Field of view 240x240 mm
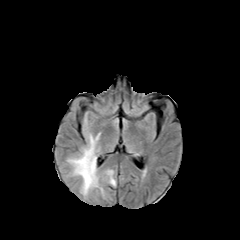
FLAIR MR.
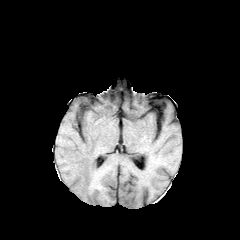
T1-weighted MR.
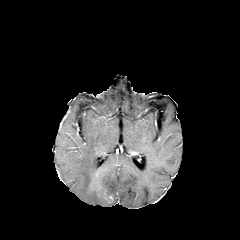
Same slice, post-contrast T1-weighted MR image.
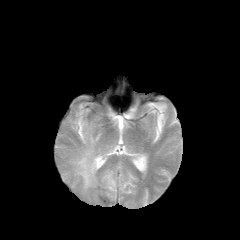
T2-weighted MR image of the same slice.
The edema is at <box>68,131,116,195</box>.